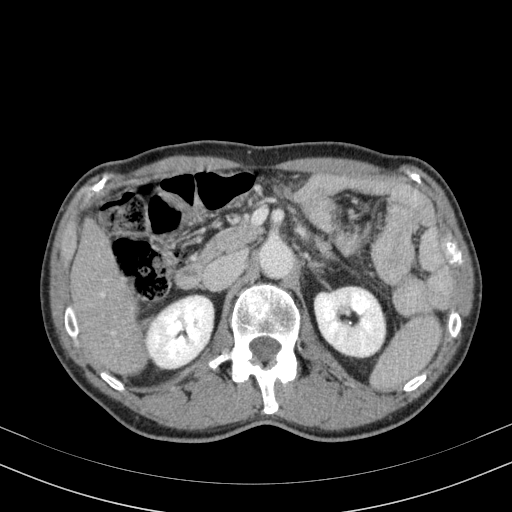

Abdomen | Computed tomography
{
  "liver": [
    "l=70, t=218, r=145, b=375"
  ],
  "kidney": [
    "l=315, t=287, r=384, b=356",
    "l=147, t=296, r=212, b=367"
  ]
}